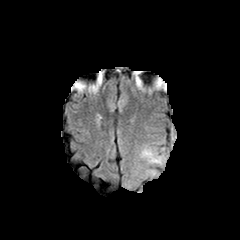
FLAIR magnetic resonance.
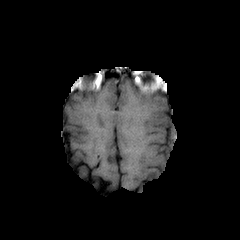
T1-weighted magnetic resonance.
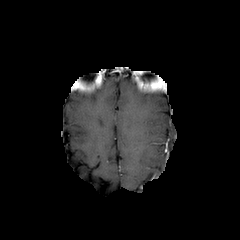
Post-contrast T1-weighted MRI.
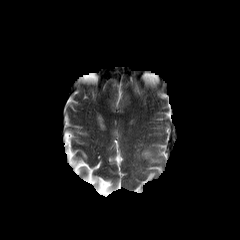
Same slice, T2-weighted MR image.
240x240; Brain
Annotated regions:
• edema: (139,142,168,179)